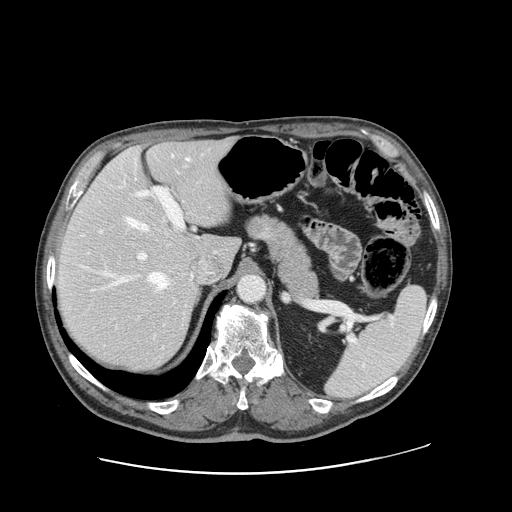
CT slice, Abdomen, 512x512 px

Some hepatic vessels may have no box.
Segmented structures:
• liver tumor: bbox(139, 142, 149, 150)
• hepatic vessel: bbox(102, 272, 107, 274); bbox(149, 272, 167, 288); bbox(139, 253, 146, 258); bbox(127, 218, 147, 230); bbox(138, 191, 148, 195); bbox(187, 158, 189, 159); bbox(111, 278, 124, 284)